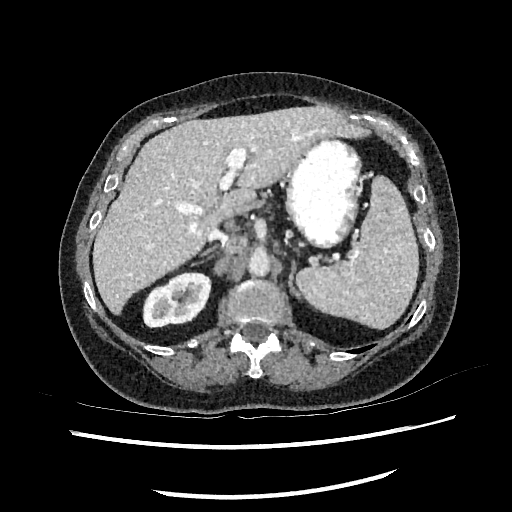

Liver | CT
Liver — box=[92, 107, 370, 313].
Kidney — box=[144, 273, 210, 326].